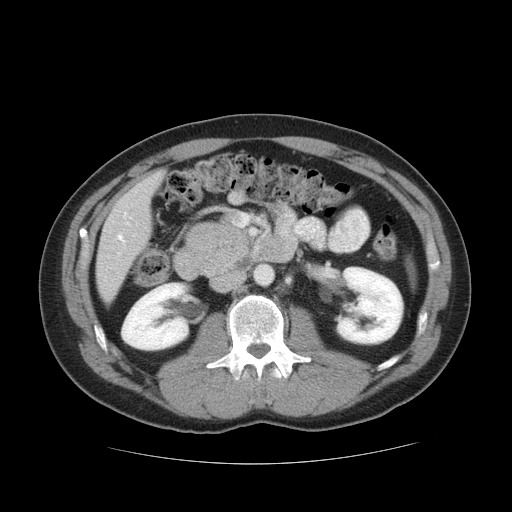

CT slice, 512x512 px
pancreatic tumor: 185:223:250:276